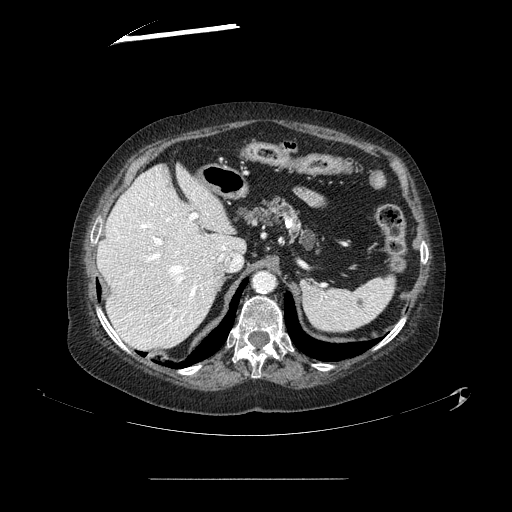

CT scan slice

Pancreas: bounding box region(296, 226, 316, 249); region(241, 197, 297, 226).